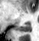
MRI slice, Medial temporal lobe

Segmented structures:
* posterior hippocampus: [18, 24, 30, 31]